CT, Slice index 38
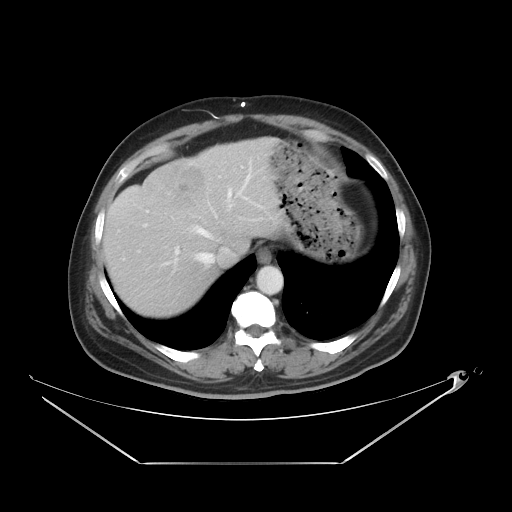
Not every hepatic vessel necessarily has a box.
Liver tumor — box=[148, 161, 208, 212].
Hepatic vessel — box=[221, 168, 223, 171]; box=[202, 255, 209, 258]; box=[227, 186, 228, 190]; box=[217, 175, 221, 177]; box=[235, 175, 258, 206]; box=[201, 261, 209, 266]; box=[195, 227, 205, 235].